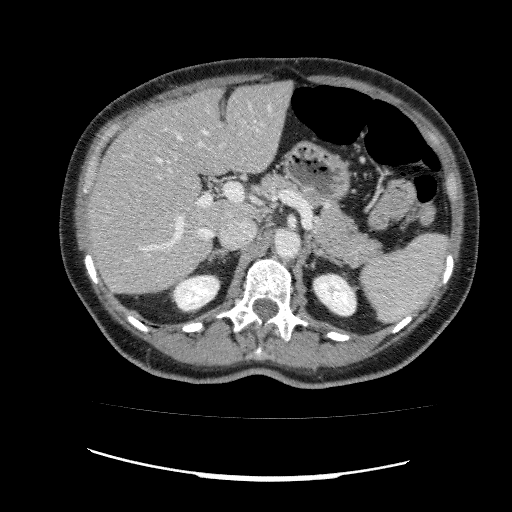 CT. Abdomen. Segmented structures:
* kidney: {"x1": 314, "y1": 275, "x2": 355, "y2": 315}, {"x1": 174, "y1": 276, "x2": 218, "y2": 309}
* liver: {"x1": 86, "y1": 80, "x2": 293, "y2": 293}